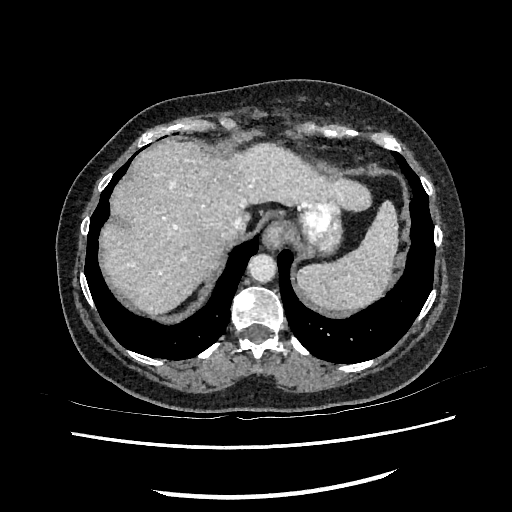 Image size 512x512. Computed tomography.
Liver at region(101, 140, 369, 311).